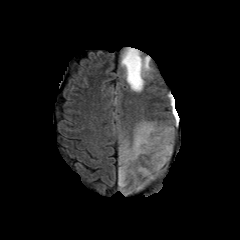
FLAIR magnetic resonance.
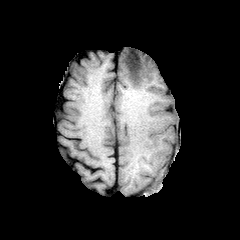
Same slice, T1-weighted MR image.
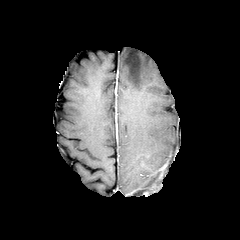
Same slice, post-contrast T1-weighted MR image.
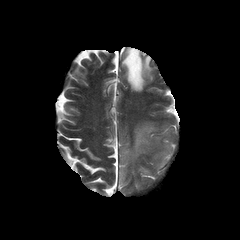
Same slice, T2-weighted magnetic resonance.
240x240
Edema: bounding box x1=141, y1=170, x2=155, y2=179; x1=120, y1=48, x2=151, y2=92; x1=158, y1=145, x2=170, y2=166; x1=119, y1=164, x2=126, y2=187; x1=121, y1=148, x2=129, y2=162; x1=132, y1=125, x2=156, y2=155.
Non-enhancing tumor core: bounding box x1=126, y1=50, x2=141, y2=81.